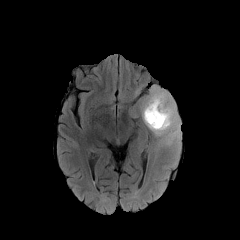
FLAIR magnetic resonance.
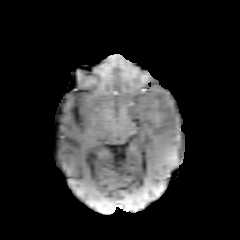
T1-weighted MRI.
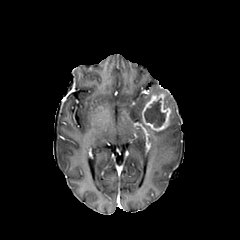
Post-contrast T1-weighted MRI.
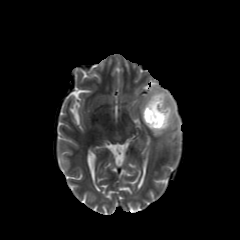
Same slice, T2-weighted MR.
Image size 240x240, Brain
{
  "non-enhancing_tumor_core": [
    "x1=145 y1=99 x2=165 y2=127"
  ],
  "edema": [
    "x1=138 y1=84 x2=181 y2=156",
    "x1=134 y1=85 x2=142 y2=97"
  ],
  "enhancing_tumor": [
    "x1=142 y1=91 x2=171 y2=131"
  ]
}